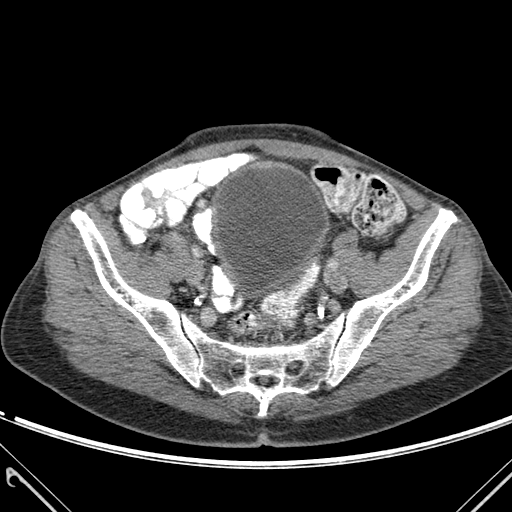
CT image | Pelvis
urinary_bladder:
  - rect(217, 168, 326, 295)
bone:
  - rect(71, 209, 456, 415)